Field of view 240x240 mm
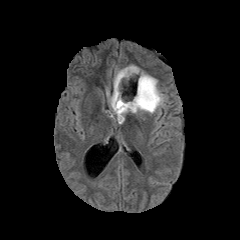
FLAIR MRI.
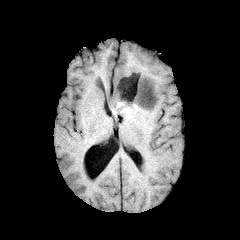
T1-weighted MRI.
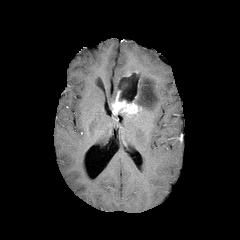
Same slice, post-contrast T1-weighted MR image.
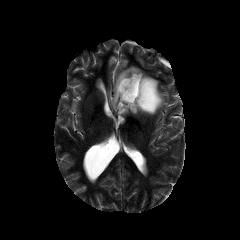
T2-weighted magnetic resonance.
Edema: left=107, top=65, right=166, bottom=115.
Enhancing tumor: left=111, top=91, right=137, bottom=114.
Non-enhancing tumor core: left=119, top=76, right=153, bottom=109.